CT scan slice; Lung

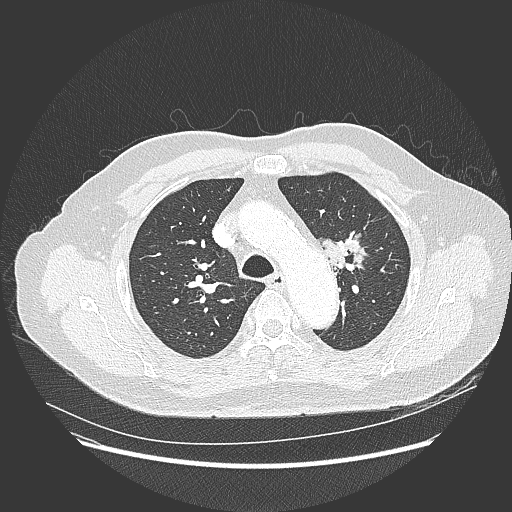 The lung tumor is located at <box>316,231,369,274</box>.